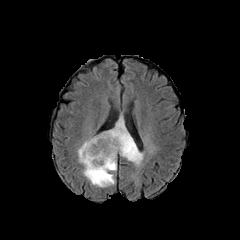
FLAIR MR.
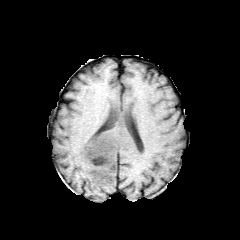
Same slice, T1-weighted MR.
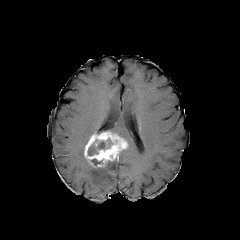
Post-contrast T1-weighted MR image.
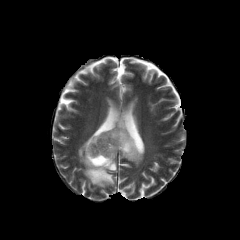
T2-weighted MR.
Edema — bbox=[77, 136, 116, 187]; bbox=[108, 112, 144, 165].
Non-enhancing tumor core — bbox=[88, 139, 109, 154].
Enhancing tumor — bbox=[84, 131, 128, 167].